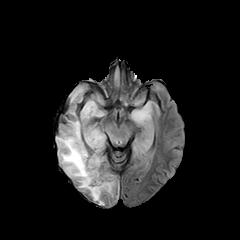
FLAIR magnetic resonance.
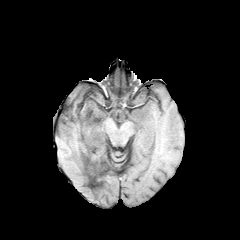
T1-weighted MR.
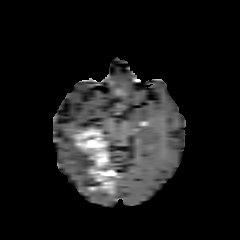
Post-contrast T1-weighted MRI.
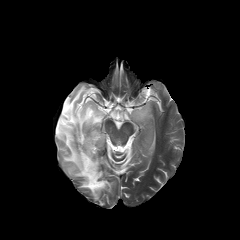
Same slice, T2-weighted magnetic resonance.
Annotated regions:
* enhancing tumor: {"x1": 89, "y1": 152, "x2": 113, "y2": 191}, {"x1": 76, "y1": 128, "x2": 105, "y2": 152}
* non-enhancing tumor core: {"x1": 86, "y1": 147, "x2": 96, "y2": 173}, {"x1": 60, "y1": 104, "x2": 73, "y2": 125}, {"x1": 87, "y1": 174, "x2": 100, "y2": 189}
* edema: {"x1": 56, "y1": 86, "x2": 104, "y2": 189}, {"x1": 89, "y1": 190, "x2": 103, "y2": 204}, {"x1": 130, "y1": 102, "x2": 150, "y2": 123}